FLAIR MR image.
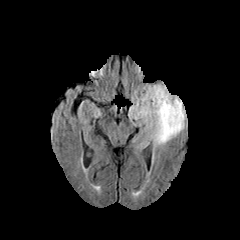
T1-weighted magnetic resonance.
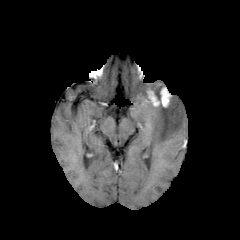
Post-contrast T1-weighted MRI.
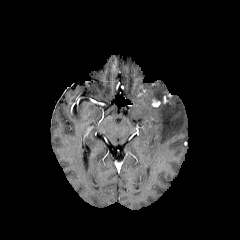
T2-weighted MR image.
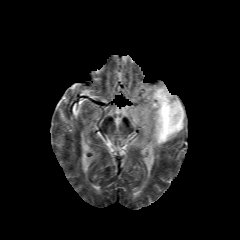
240x240 px
Segmented structures:
* edema: box(129, 84, 186, 150)
* enhancing tumor: box(147, 97, 160, 109)